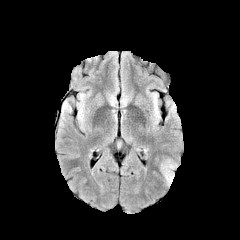
FLAIR MRI.
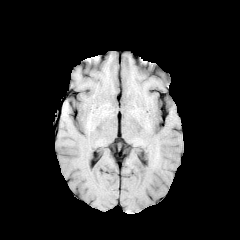
T1-weighted MR image.
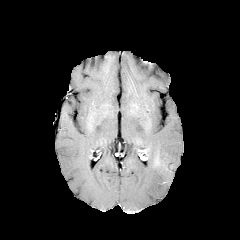
Post-contrast T1-weighted MR.
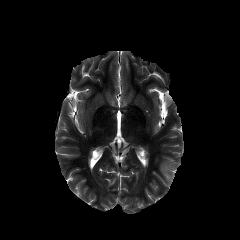
T2-weighted MRI.
Head
Findings:
* edema: [161, 159, 176, 184]